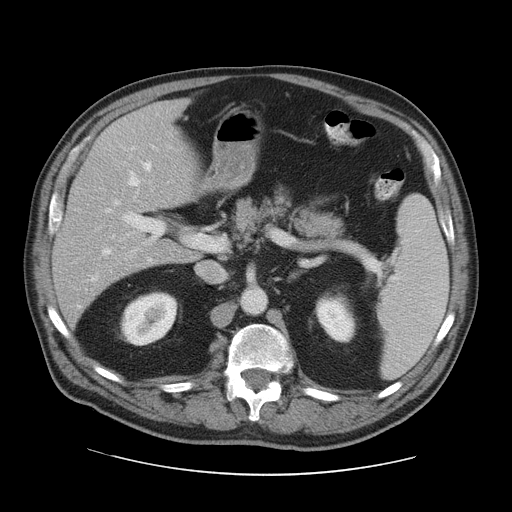 512x512 px. Liver. CT slice.
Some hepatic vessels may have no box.
9 hepatic vessel regions are located at bbox=[115, 200, 118, 204]; bbox=[106, 209, 110, 211]; bbox=[149, 259, 150, 260]; bbox=[125, 213, 163, 234]; bbox=[129, 171, 138, 185]; bbox=[143, 162, 150, 170]; bbox=[191, 235, 207, 239]; bbox=[91, 277, 94, 280]; bbox=[103, 249, 109, 253].